Abdomen, Computed tomography, Image width 444 mm
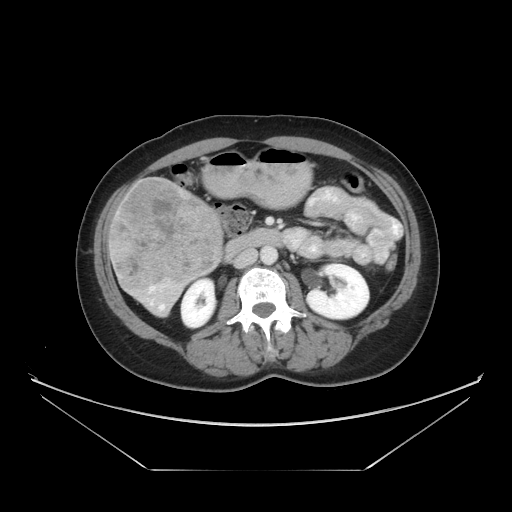

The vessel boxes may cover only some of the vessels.
Segmented structures:
- liver tumor: {"x1": 111, "y1": 178, "x2": 221, "y2": 292}